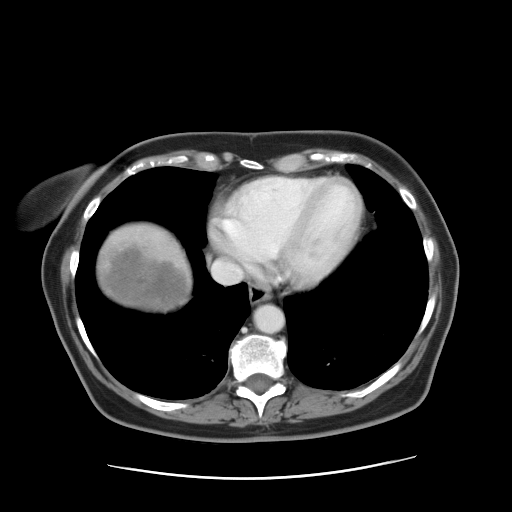

Computed tomography. Abdomen. 512x512. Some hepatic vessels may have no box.
hepatic vessel: [210, 238, 253, 285], [215, 239, 221, 241] | liver tumor: [98, 240, 189, 307]